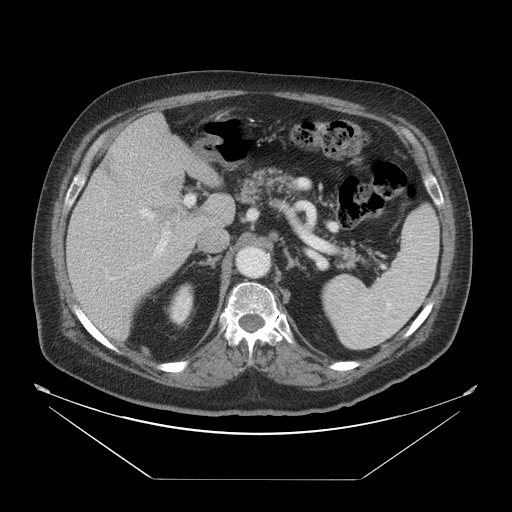
Abdomen, CT
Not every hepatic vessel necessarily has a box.
liver tumor: [98,148,123,185], [160,172,182,196] | hepatic vessel: [166,222,168,224], [197,228,227,250], [138,208,154,220], [184,195,194,205], [110,277,115,279], [129,264,142,269], [150,229,170,261]